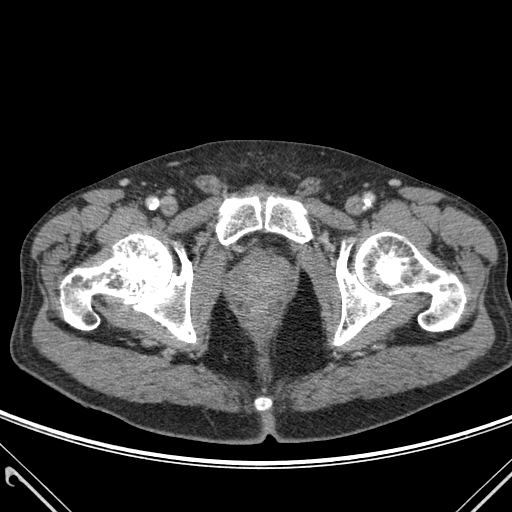
CT slice.
{
  "bone": [
    "[x1=256, y1=398, x2=270, y2=409]",
    "[x1=216, y1=197, x2=312, y2=244]",
    "[x1=334, y1=232, x2=465, y2=345]",
    "[x1=60, y1=234, x2=195, y2=342]"
  ]
}